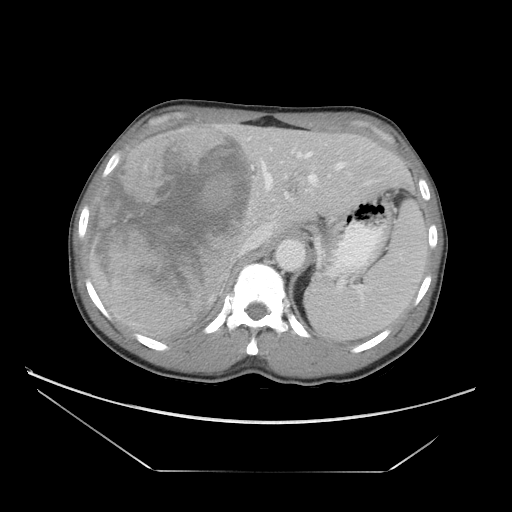 Computed tomography | 512x512
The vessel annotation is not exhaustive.
hepatic vessel: [306, 175, 318, 185], [265, 174, 270, 187], [336, 163, 343, 168], [238, 250, 248, 256], [297, 152, 312, 157] | liver tumor: [88, 123, 263, 334]